CT slice

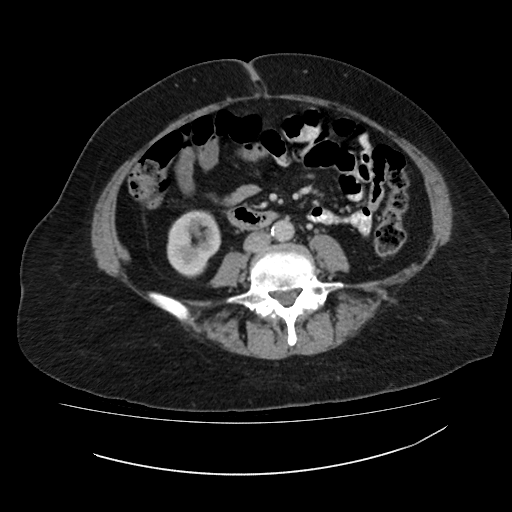

<segmentation>
  <kidney><bbox>167, 211, 219, 276</bbox></kidney>
</segmentation>